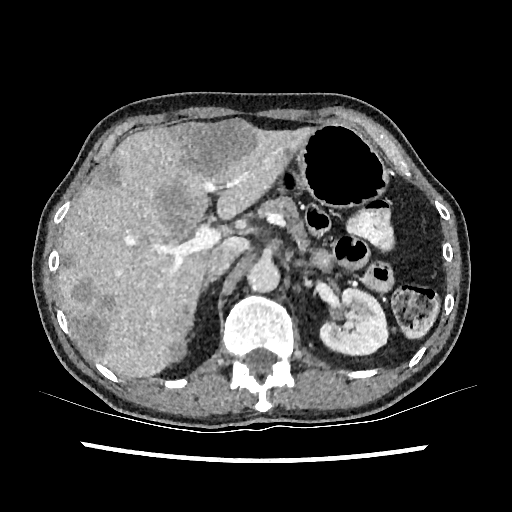

CT scan slice
Findings:
- liver: 59,128,309,376
- focal liver lesion: 170,121,256,176; 96,294,116,310; 61,253,75,268; 156,187,189,233; 97,159,119,186; 71,277,95,303; 183,304,191,317; 171,338,183,357; 67,309,106,354
- kidney: 319,289,394,358; 316,283,339,306